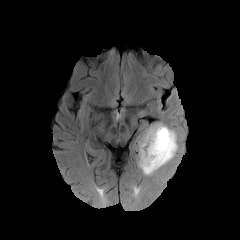
FLAIR MRI.
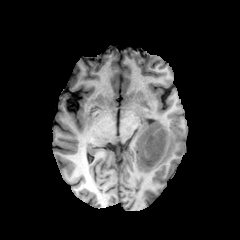
T1-weighted magnetic resonance.
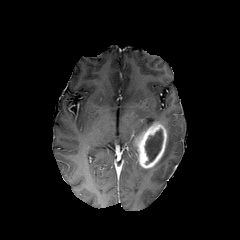
Same slice, post-contrast T1-weighted magnetic resonance.
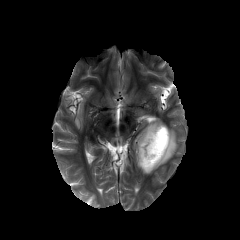
T2-weighted MRI.
Image size 240x240
Annotated regions:
• non-enhancing tumor core: {"x1": 145, "y1": 129, "x2": 163, "y2": 164}
• enhancing tumor: {"x1": 136, "y1": 122, "x2": 167, "y2": 168}
• edema: {"x1": 142, "y1": 121, "x2": 178, "y2": 175}